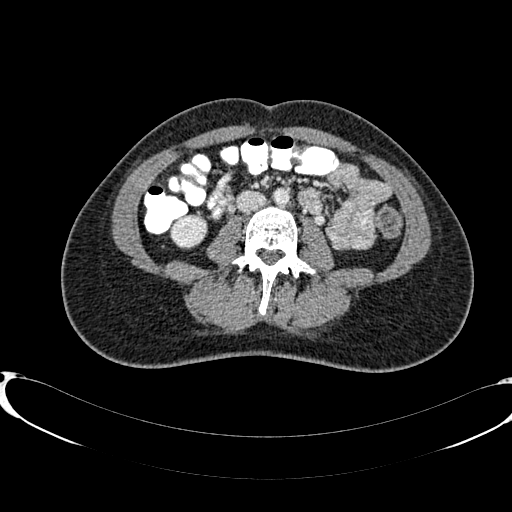
CT image
Kidney at left=172, top=218, right=203, bottom=246.